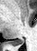
MR image
The posterior hippocampus appears at 13,38,23,45.